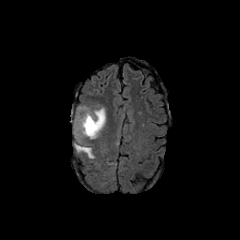
FLAIR MR image.
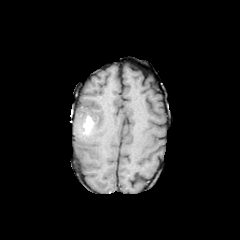
T1-weighted magnetic resonance of the same slice.
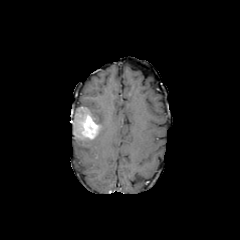
Post-contrast T1-weighted MR image.
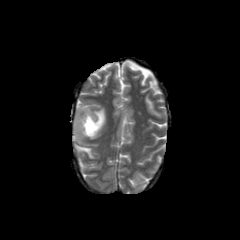
T2-weighted MR image.
* edema: region(74, 138, 95, 158); region(90, 107, 106, 139)
* enhancing tumor: region(73, 107, 100, 140)